FLAIR MR image.
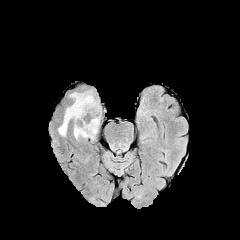
T1-weighted MR.
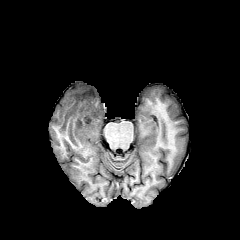
Post-contrast T1-weighted MR image.
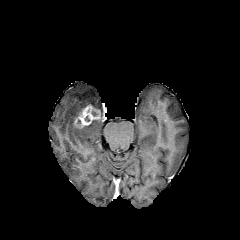
T2-weighted MRI.
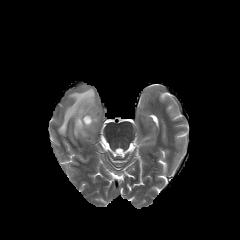
Brain.
Edema = bbox=[58, 89, 96, 136]; bbox=[74, 120, 99, 139].
Enhancing tumor = bbox=[74, 105, 100, 127].